FLAIR magnetic resonance.
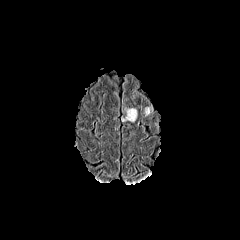
T1-weighted MR.
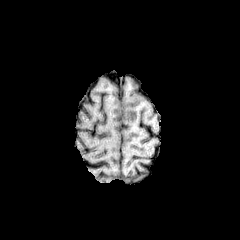
Post-contrast T1-weighted MR image.
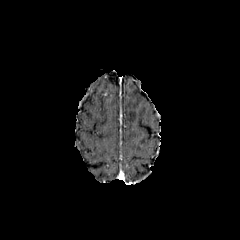
T2-weighted magnetic resonance.
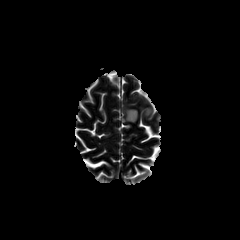
Brain; Image size 240x240
Edema: [122,108,137,121].